CT | Abdomen 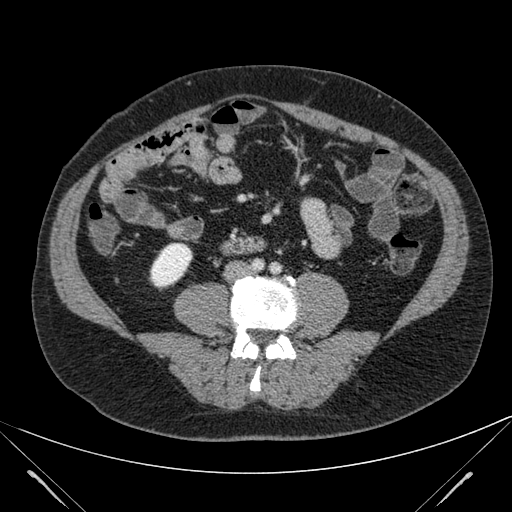
kidney:
  - 151:243:191:286